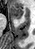 Hippocampus | Magnetic resonance | 35x49 px
Anterior hippocampus at l=10, t=5, r=23, b=19.